CT slice. Image size 512x512.
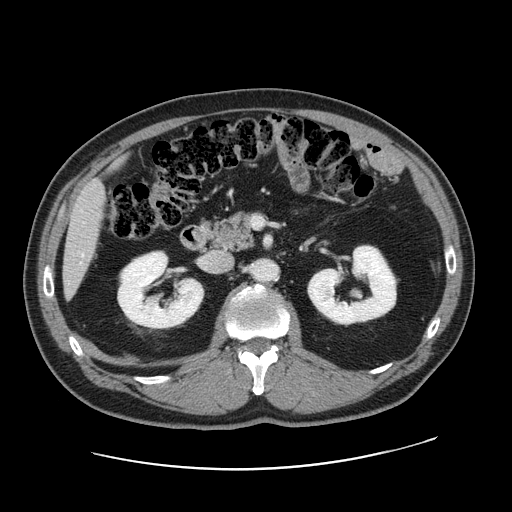 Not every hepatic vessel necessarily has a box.
Annotated regions:
- hepatic vessel: [x1=66, y1=290, x2=71, y2=294], [x1=94, y1=181, x2=103, y2=198], [x1=98, y1=212, x2=100, y2=215]